Abdomen, Slice index 599, CT slice

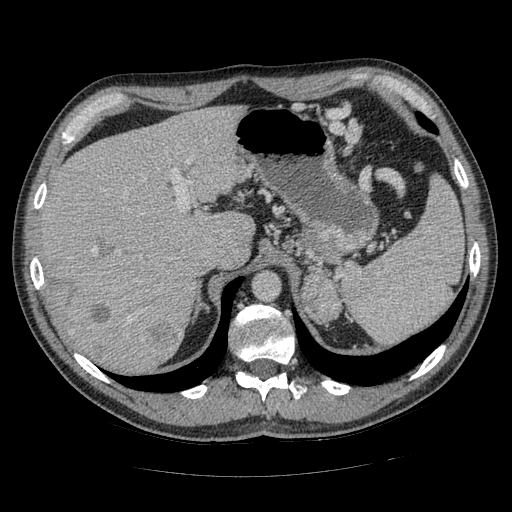
The pancreatic tumor is located at bbox(301, 273, 341, 323).